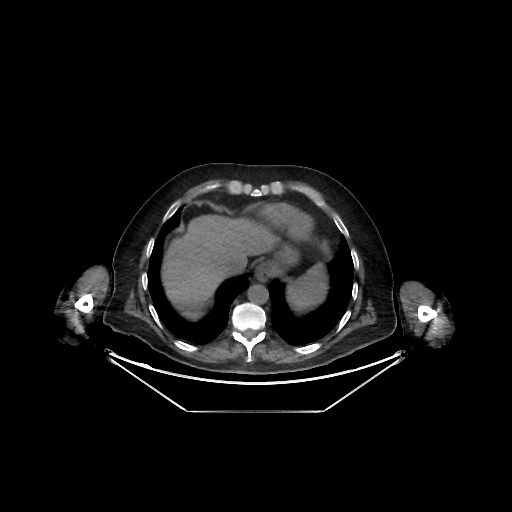

CT
The liver lies within x1=162, y1=215, x2=273, y2=312.